FLAIR MR.
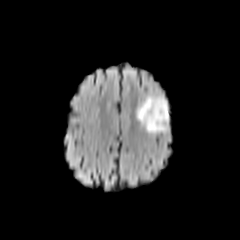
T1-weighted MRI.
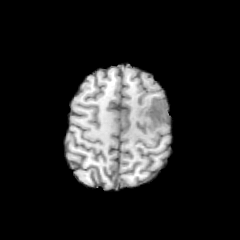
Post-contrast T1-weighted magnetic resonance.
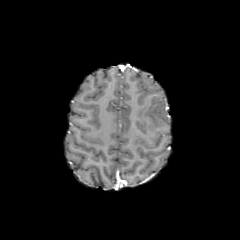
T2-weighted magnetic resonance.
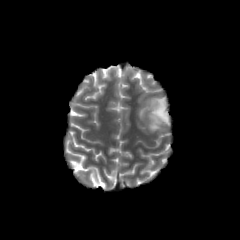
{
  "non-enhancing_tumor_core": [
    "bbox(149, 96, 167, 120)"
  ],
  "edema": [
    "bbox(135, 91, 169, 133)"
  ]
}